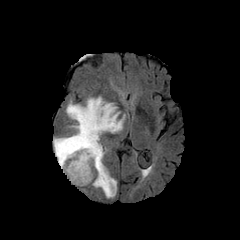
FLAIR MR.
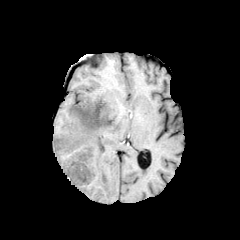
T1-weighted MRI.
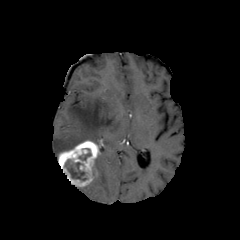
Post-contrast T1-weighted magnetic resonance.
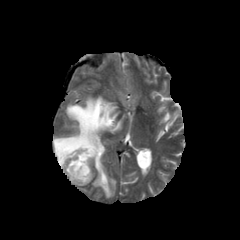
T2-weighted MR of the same slice.
Brain | 240x240
Annotated regions:
* enhancing tumor: box=[58, 140, 100, 186]
* edema: box=[53, 96, 125, 198]
* non-enhancing tumor core: box=[68, 166, 86, 180]